35x52. MRI. Field of view 35 mm wide, 1.00 mm slice spacing. Medial temporal lobe.
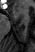 anterior hippocampus: bbox(13, 7, 21, 13)